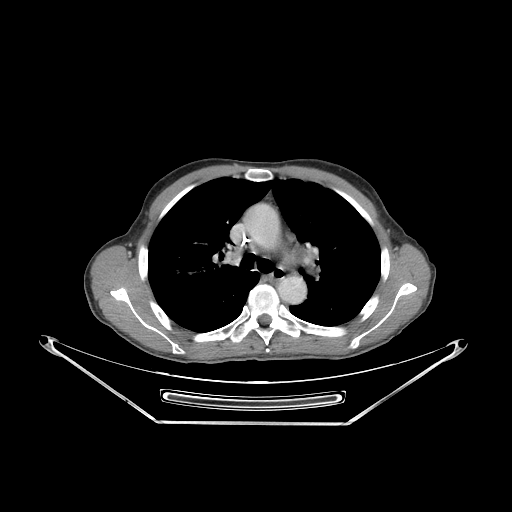
Thorax | CT slice | 512x512
- bone: 110:288:183:353, 351:283:416:347, 246:169:271:181, 194:284:301:344, 139:247:147:279, 308:324:344:336, 150:302:170:329, 381:248:389:279, 160:187:190:216, 340:191:370:221, 361:297:378:319
- lung: 148:177:380:332